CT scan slice 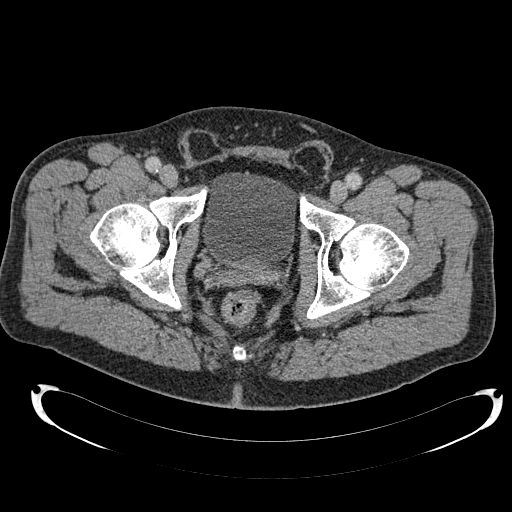
Annotated regions:
• urinary bladder: (left=203, top=171, right=296, bottom=270)